CT scan slice; 512x512 px; Lung 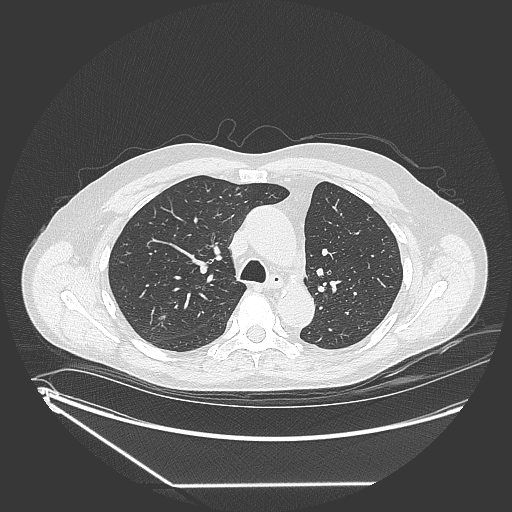 lung tumor: left=158, top=315, right=166, bottom=321